Lower abdomen | CT image
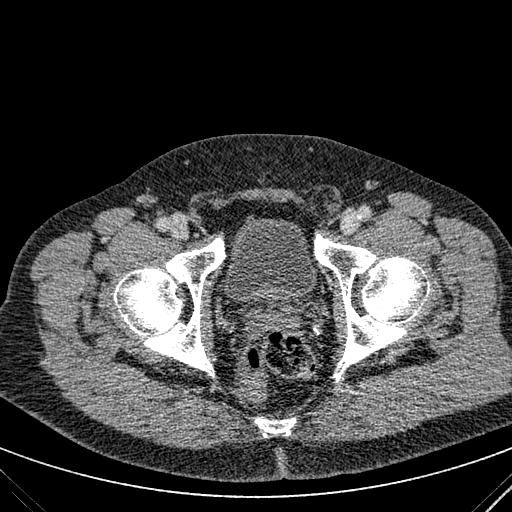
Segmented structures:
* urinary bladder: rect(220, 214, 319, 309)